CT scan slice, Field of view 336x336 mm 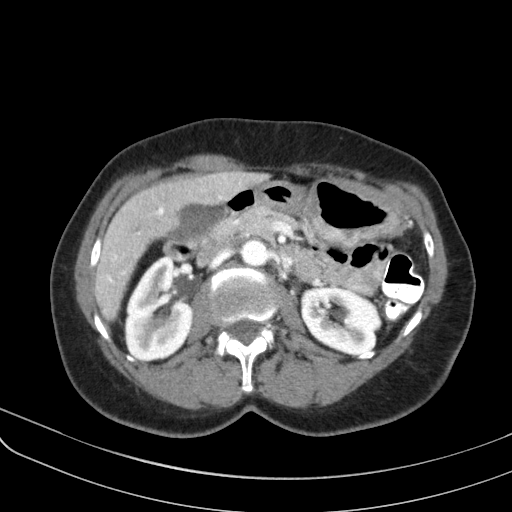 {
  "pancreas": [
    "bbox=[211, 206, 301, 249]"
  ]
}